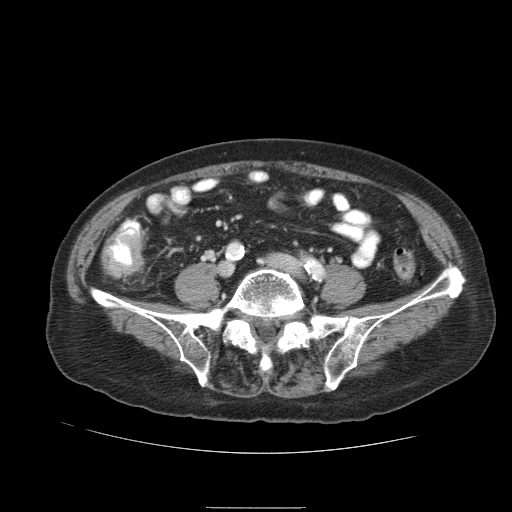
Computed tomography
Annotated regions:
• colon tumor: 101, 233, 142, 276; 105, 228, 121, 245